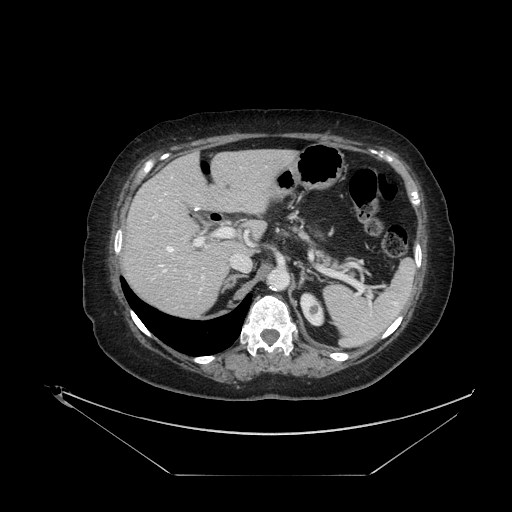

Abdomen. CT image.
2 pancreas regions appear at left=292, top=226, right=313, bottom=245; left=315, top=248, right=340, bottom=268.